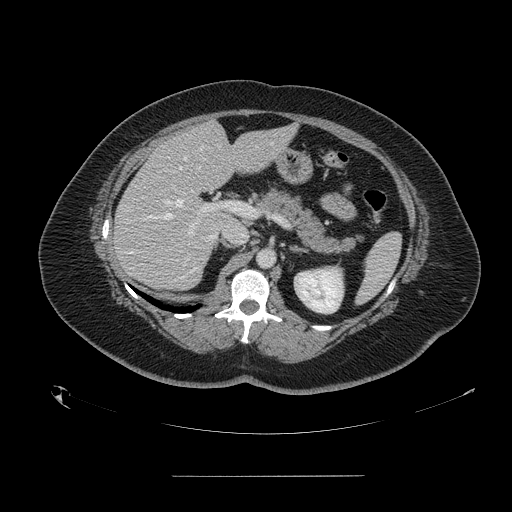 CT scan slice
Spleen: region(357, 233, 401, 304).